Slice index 551. CT scan slice. Field of view 432 mm wide, 0.70 mm slice spacing.

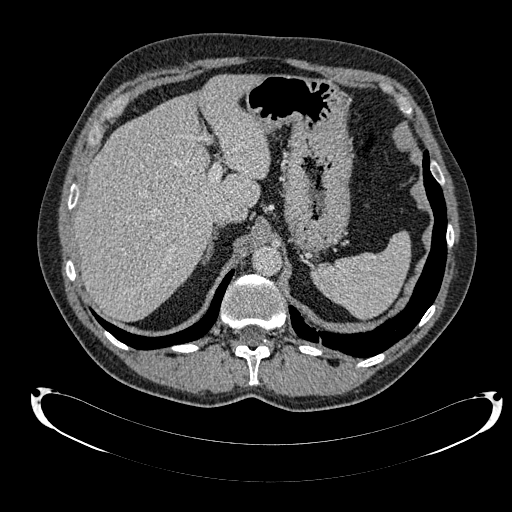 The liver is at 75 75 269 320.